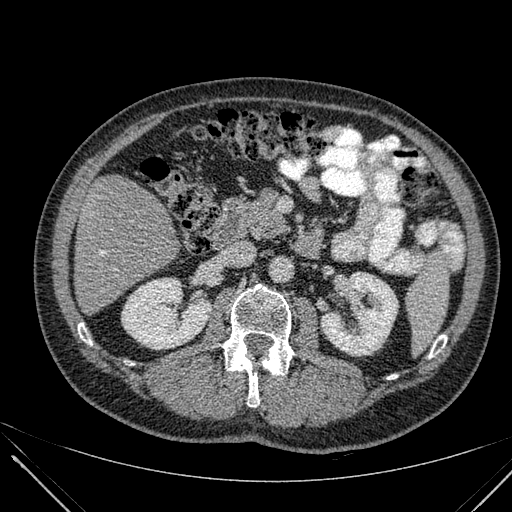

Liver. CT image. 512x512. 2 kidney regions appear at [x1=321, y1=273, x2=397, y2=355], [x1=122, y1=278, x2=211, y2=349]. The liver is located at [x1=73, y1=175, x2=181, y2=312].